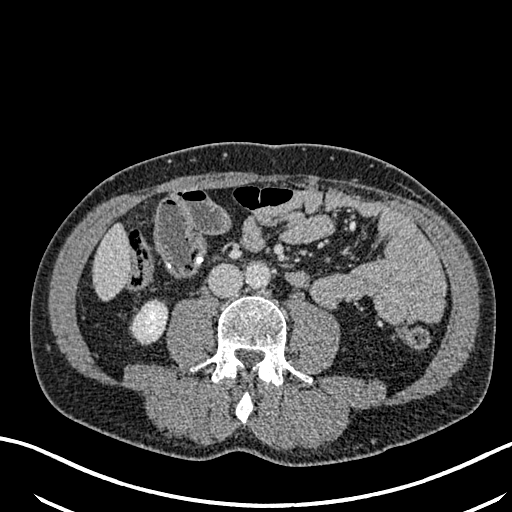
CT scan slice
Liver = <bbox>94, 224, 128, 299</bbox>.
Kidney = <bbox>133, 301, 166, 342</bbox>.